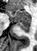

Hippocampus | MRI | 37x51
The anterior hippocampus is at region(6, 10, 30, 22). The posterior hippocampus is at region(17, 23, 30, 32).